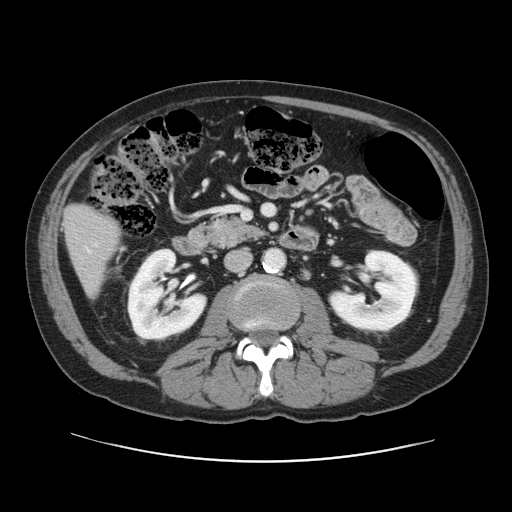
Liver, CT slice
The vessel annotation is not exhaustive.
<segmentation>
  <hepatic_vessel>x1=87, y1=249, x2=90, y2=252</hepatic_vessel>
</segmentation>